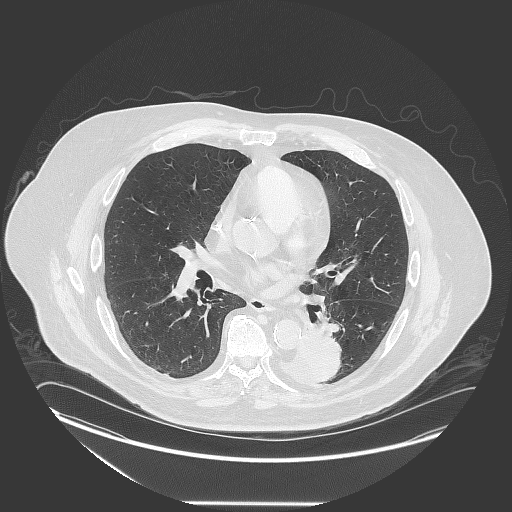

CT image

<segmentation>
  <lung_tumor>287, 302, 343, 383</lung_tumor>
</segmentation>